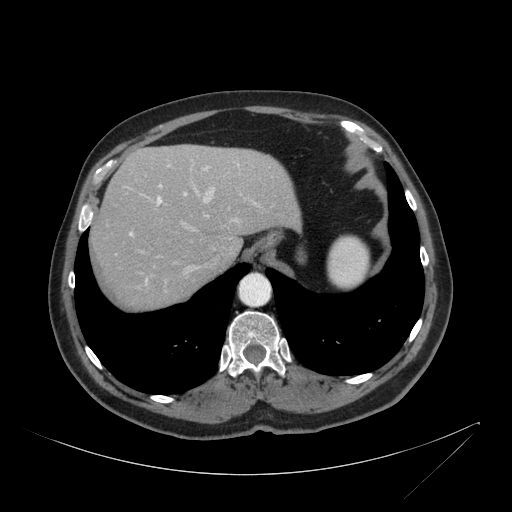
Image size 512x512. CT slice.
liver:
  - bbox(91, 145, 302, 307)